FLAIR MRI.
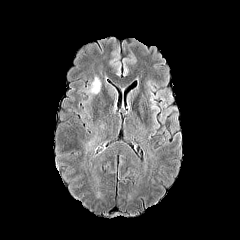
T1-weighted MR.
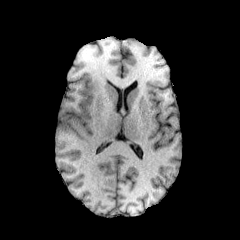
Post-contrast T1-weighted MR.
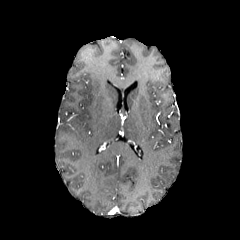
T2-weighted MR image.
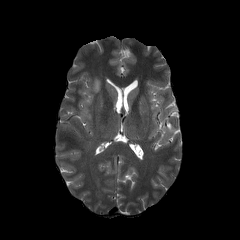
Brain.
The edema is located at box=[83, 75, 101, 96].